Field of view 240 mm wide, 1.00 mm slice spacing, Slice 61/155, Image size 240x240, Brain
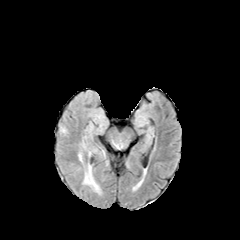
FLAIR magnetic resonance.
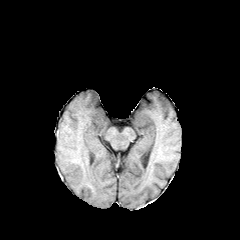
T1-weighted MR image.
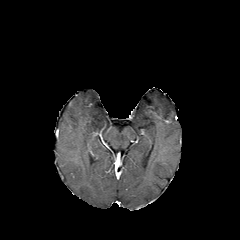
Post-contrast T1-weighted MRI.
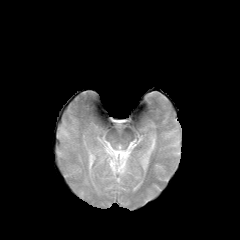
Same slice, T2-weighted MR image.
edema:
  - x1=83, y1=163, x2=101, y2=194